FLAIR MR image.
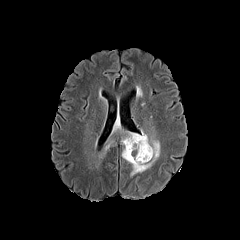
T1-weighted MR image.
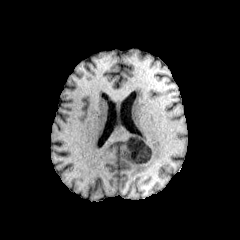
Post-contrast T1-weighted MRI.
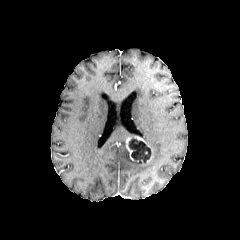
T2-weighted MR.
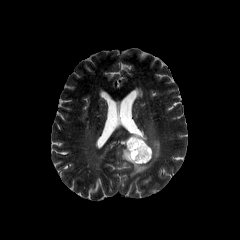
Brain
Edema: [x1=122, y1=127, x2=160, y2=176].
Non-enhancing tumor core: [x1=127, y1=134, x2=151, y2=164].